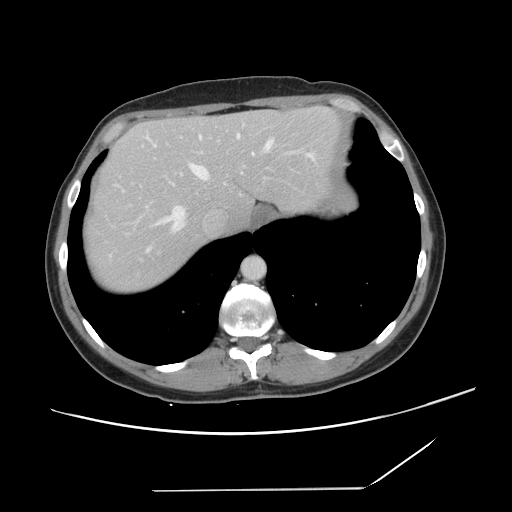 CT image, 512x512 px
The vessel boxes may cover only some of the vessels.
The principal 15 hepatic vessel regions (of 16) are bounded by <bbox>199, 136, 201, 138</bbox>, <bbox>147, 247, 150, 250</bbox>, <bbox>121, 189, 123, 191</bbox>, <bbox>162, 206, 184, 231</bbox>, <bbox>265, 139, 272, 150</bbox>, <bbox>170, 182, 173, 184</bbox>, <bbox>199, 151, 201, 152</bbox>, <bbox>151, 141, 155, 146</bbox>, <bbox>146, 135, 148, 138</bbox>, <bbox>190, 164, 207, 179</bbox>, <bbox>252, 153, 253, 155</bbox>, <bbox>307, 153, 314, 161</bbox>, <bbox>288, 151, 297, 153</bbox>, <bbox>237, 134, 239, 137</bbox>, <bbox>145, 205, 147, 209</bbox>.